FLAIR MRI.
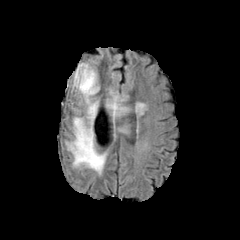
T1-weighted MRI.
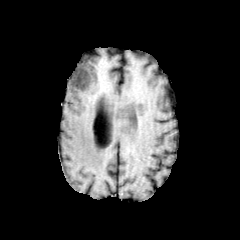
Post-contrast T1-weighted MR image.
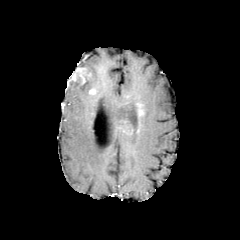
T2-weighted MR image.
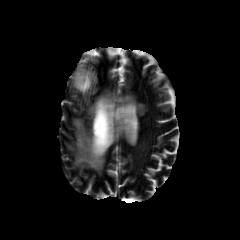
Brain.
The non-enhancing tumor core appears at bbox=[68, 70, 89, 88]. 2 edema regions appear at bbox=[66, 63, 106, 174]; bbox=[106, 92, 125, 120]. The enhancing tumor is bounded by bbox=[72, 67, 86, 84].